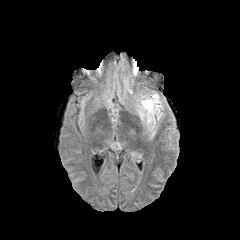
FLAIR MRI.
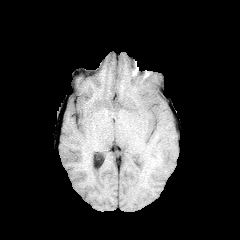
T1-weighted magnetic resonance.
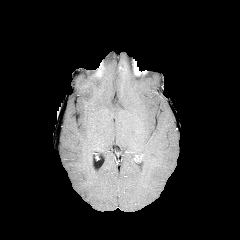
Post-contrast T1-weighted MRI of the same slice.
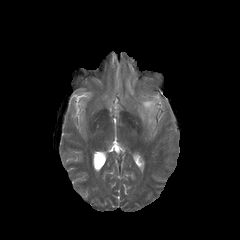
T2-weighted MR image.
Brain
<segmentation>
  <edema><bbox>136, 92, 163, 128</bbox></edema>
</segmentation>